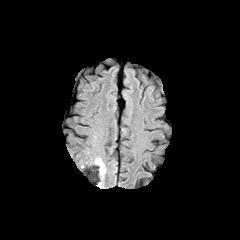
FLAIR MR image.
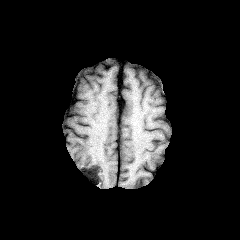
T1-weighted MR.
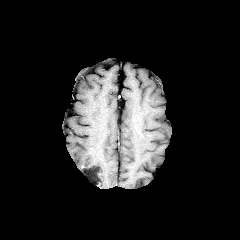
Same slice, post-contrast T1-weighted MR image.
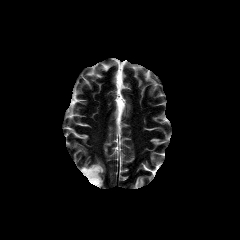
T2-weighted MRI.
Brain
The edema is located at bbox(93, 156, 106, 186).